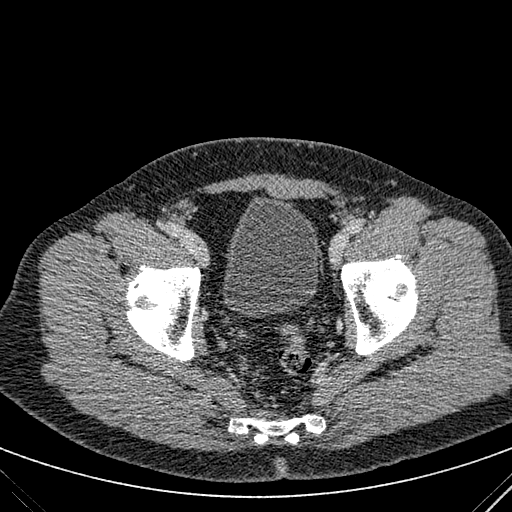
CT image

Annotated regions:
• urinary bladder: 221, 197, 321, 316